512x512, CT image, Abdomen
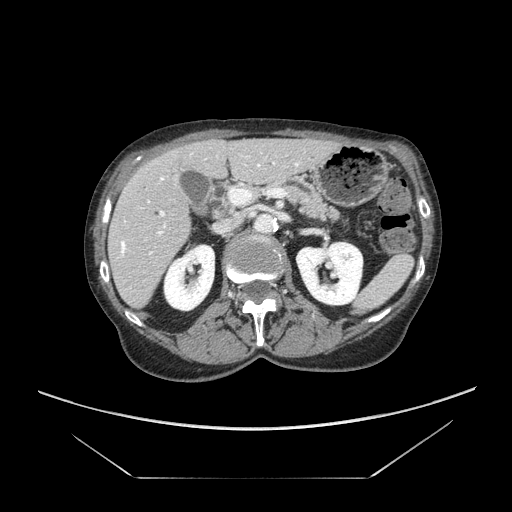 The pancreas is located at 263:175:347:232.